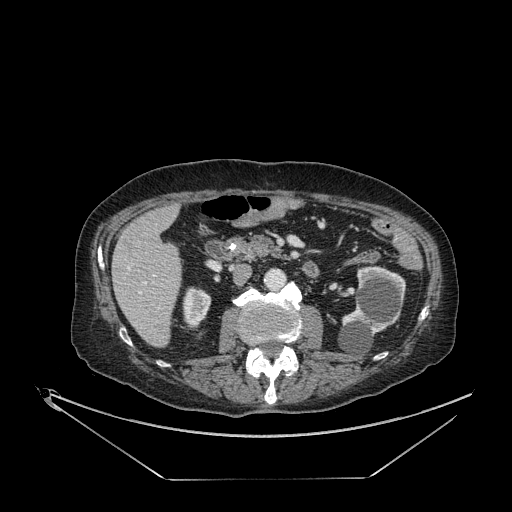 CT image
4 kidney regions are bounded by [342, 305, 398, 334], [342, 288, 353, 295], [357, 266, 405, 299], [183, 288, 210, 326]. The liver is located at [112, 206, 181, 348]. The focal liver lesion is located at [125, 239, 132, 250].